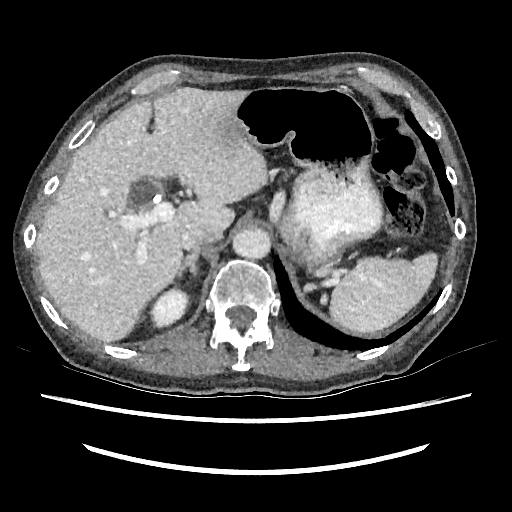

Abdomen; CT image; 512x512 px
Liver — box(36, 89, 266, 340).
Kidney — box(153, 290, 186, 325).